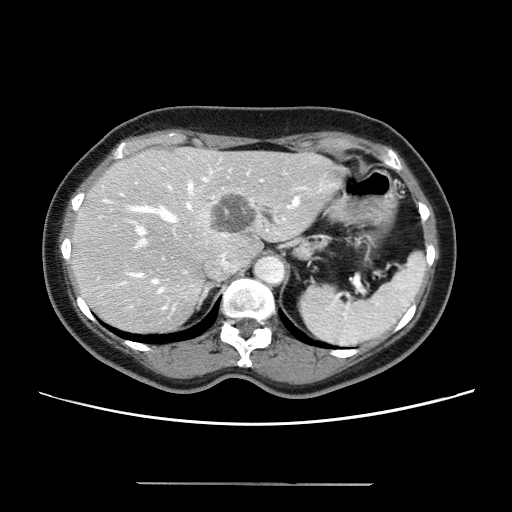

Liver | CT scan slice
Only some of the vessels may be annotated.
9 hepatic vessel regions are bounded by region(139, 239, 145, 245); region(289, 198, 297, 207); region(189, 184, 193, 191); region(135, 273, 142, 276); region(205, 179, 207, 181); region(153, 280, 156, 282); region(133, 207, 175, 221); region(137, 227, 144, 234); region(187, 204, 189, 207). The liver tumor is located at region(213, 195, 255, 231).